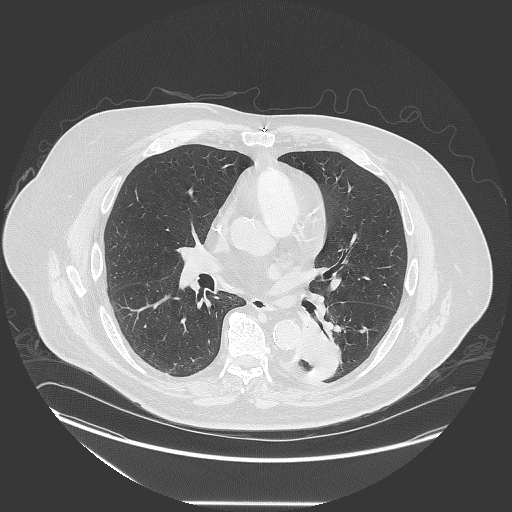 Image size 512x512. Chest. CT.
lung tumor: left=292, top=305, right=342, bottom=381